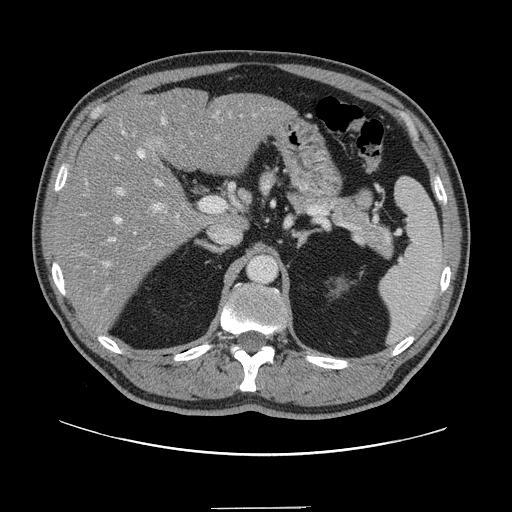

Abdomen. CT slice.

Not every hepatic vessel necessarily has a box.
12 hepatic vessel regions are located at bbox(115, 217, 121, 222); bbox(116, 156, 118, 158); bbox(162, 117, 165, 123); bbox(117, 189, 123, 194); bbox(214, 112, 218, 117); bbox(156, 180, 162, 185); bbox(177, 215, 178, 218); bbox(153, 204, 162, 209); bbox(103, 262, 110, 266); bbox(109, 238, 115, 241); bbox(123, 131, 124, 133); bbox(138, 150, 144, 157).